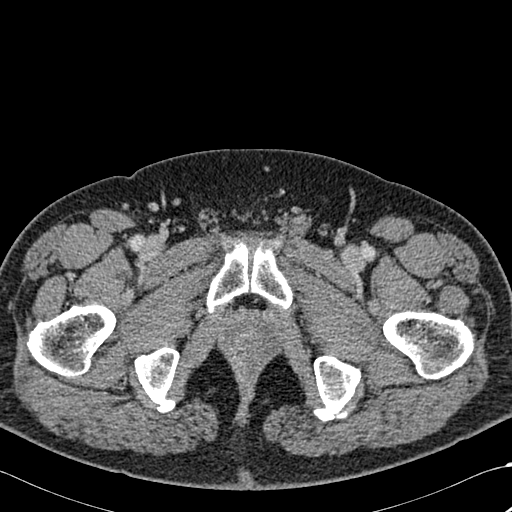

CT image

bone:
  - region(207, 243, 292, 310)
  - region(314, 355, 360, 420)
  - region(135, 347, 179, 412)
  - region(383, 311, 473, 378)
  - region(28, 304, 115, 376)